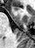
MRI slice, 35x48 px

Anterior hippocampus at (left=13, top=5, right=25, bottom=11).